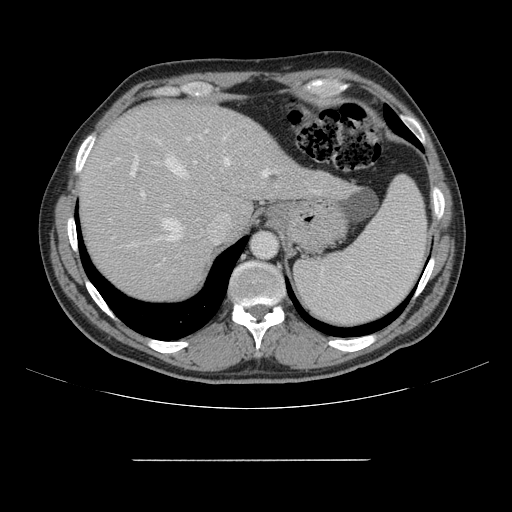 CT image | Liver

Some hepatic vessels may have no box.
The most prominent 15 hepatic vessel regions (of 17) appear at box(317, 190, 321, 194); box(166, 156, 188, 177); box(156, 264, 159, 265); box(155, 138, 160, 143); box(199, 136, 200, 138); box(205, 129, 208, 132); box(130, 155, 137, 176); box(224, 158, 230, 164); box(116, 157, 118, 159); box(163, 219, 180, 240); box(153, 162, 157, 163); box(141, 192, 144, 196); box(187, 137, 190, 139); box(130, 243, 137, 245); box(263, 170, 268, 176).